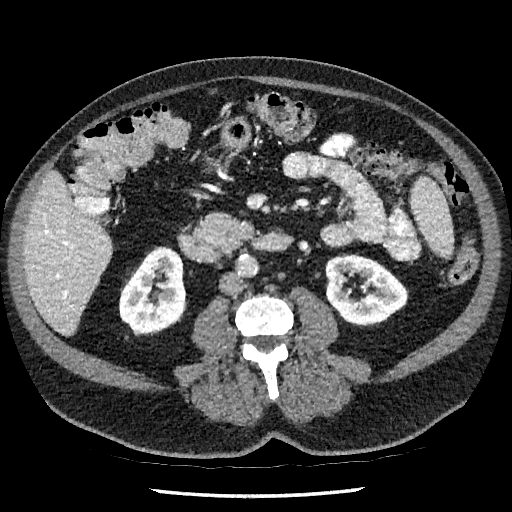

CT. Liver: (24, 170, 111, 335).
Kidney: (120, 250, 184, 332), (326, 255, 406, 324).